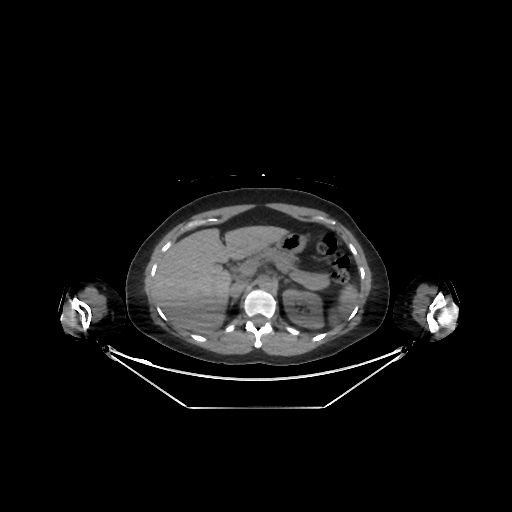

Abdomen | CT image

Annotated regions:
- kidney: box(282, 288, 323, 329)
- liver: box(150, 226, 287, 336)